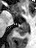 Medial temporal lobe, MR

Anterior hippocampus at <box>13,14,17,18</box>.
Posterior hippocampus at <box>15,22,28,35</box>.